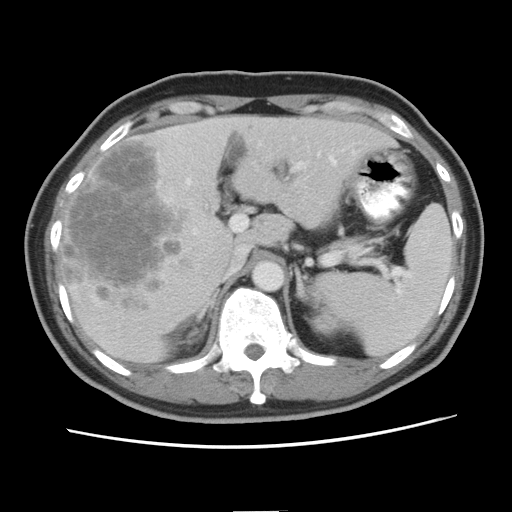

CT scan slice

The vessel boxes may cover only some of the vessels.
Liver tumor: box(62, 139, 191, 311).
Hepatic vessel: box(186, 179, 190, 184); box(317, 153, 319, 156); box(329, 156, 335, 164); box(302, 164, 303, 166); box(232, 216, 246, 230).